240x240 px | Slice 112 of 155
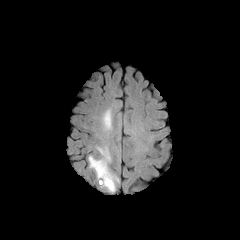
FLAIR MRI.
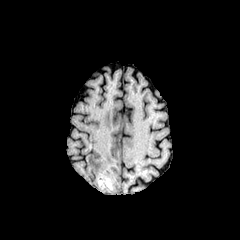
T1-weighted MR of the same slice.
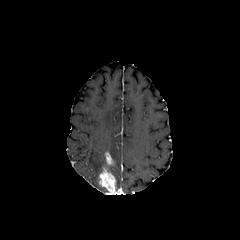
Post-contrast T1-weighted MR.
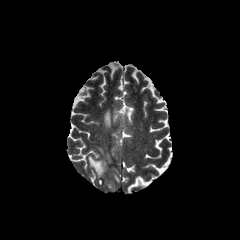
T2-weighted MR image.
Edema — rect(100, 108, 112, 131); rect(88, 147, 108, 168).
Enhancing tumor — rect(98, 151, 117, 194).